Brain | Image width 240 mm | Slice 120/155
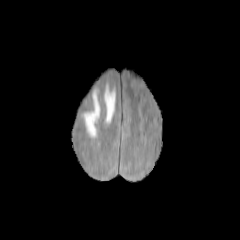
FLAIR MRI.
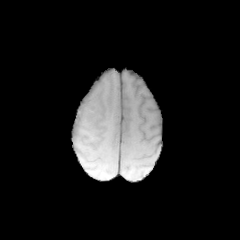
Same slice, T1-weighted MR image.
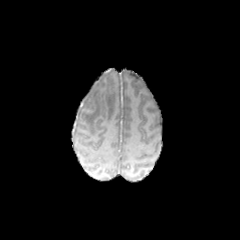
Post-contrast T1-weighted magnetic resonance of the same slice.
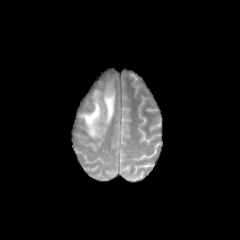
T2-weighted magnetic resonance.
{"edema": ["bbox=[102, 82, 115, 124]", "bbox=[80, 89, 101, 137]"]}